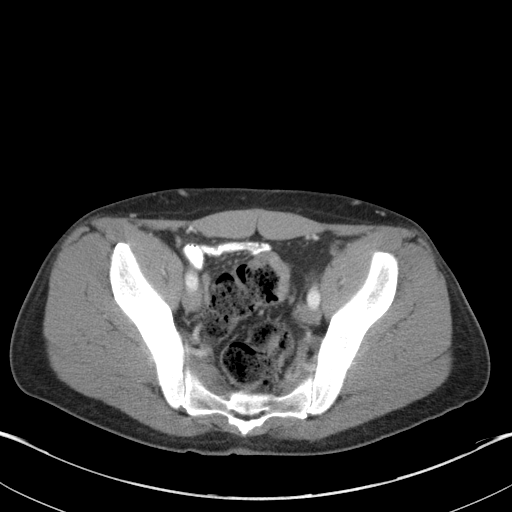
CT scan slice

colon tumor: x1=248 y1=252 x2=288 y2=300